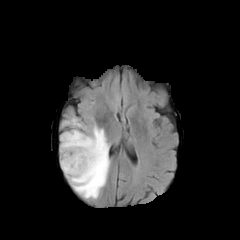
FLAIR MRI.
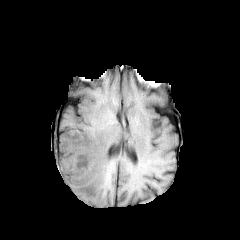
T1-weighted MR of the same slice.
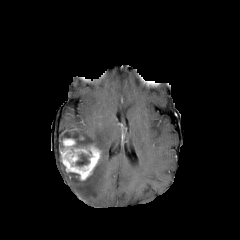
Post-contrast T1-weighted MR.
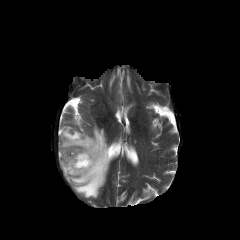
T2-weighted MR.
Edema: bounding box bbox(71, 118, 81, 127); bbox(60, 125, 109, 199).
Enhancing tumor: bounding box bbox(59, 137, 102, 181).
Non-enhancing tumor core: bounding box bbox(77, 155, 88, 165).